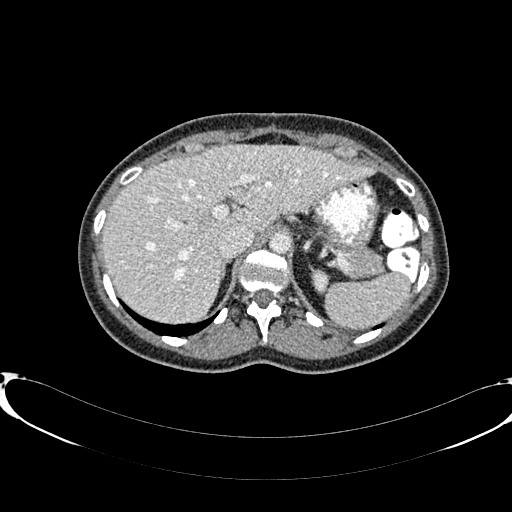 CT scan slice

<segmentation>
  <liver>(x1=102, y1=145, x2=374, y2=321)</liver>
</segmentation>